512x512 | CT scan slice | Slice 260/588 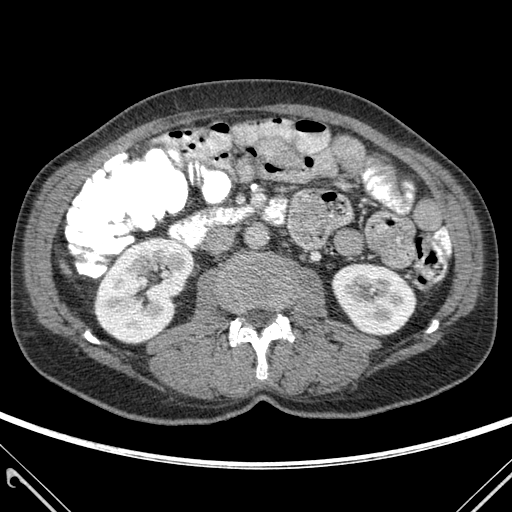 Kidney at 96, 239, 187, 342; 333, 265, 414, 334.
Bone at 230, 315, 293, 379; 427, 321, 437, 332; 224, 263, 289, 309; 85, 331, 98, 343.